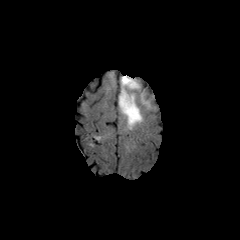
FLAIR magnetic resonance.
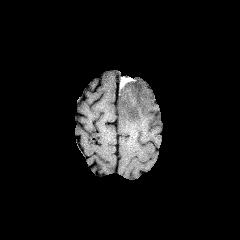
T1-weighted MRI of the same slice.
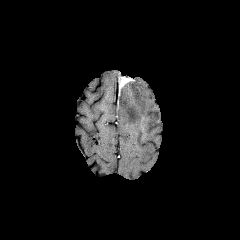
Same slice, post-contrast T1-weighted MR.
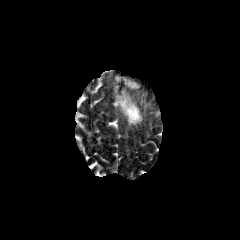
T2-weighted MR image of the same slice.
Image size 240x240 | Head
Segmented structures:
• edema: left=118, top=77, right=151, bottom=128